FLAIR MR image.
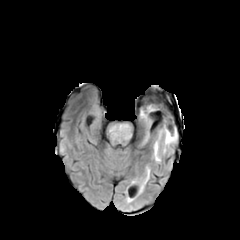
T1-weighted magnetic resonance.
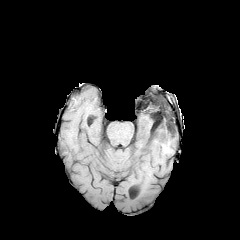
Post-contrast T1-weighted MR image.
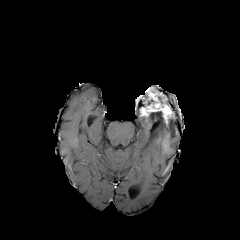
T2-weighted magnetic resonance.
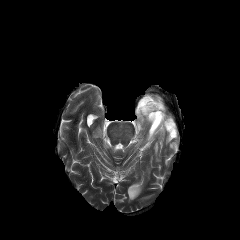
Image size 240x240
Segmented structures:
- enhancing tumor: [140, 103, 171, 125]
- non-enhancing tumor core: [145, 99, 160, 104], [148, 110, 174, 145]
- edema: [134, 167, 150, 193], [140, 117, 152, 128], [166, 124, 177, 149], [142, 128, 167, 162]